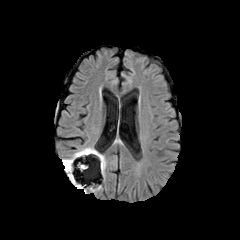
FLAIR MRI.
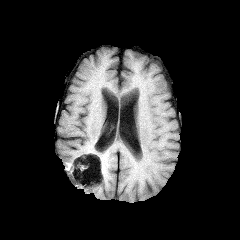
T1-weighted MR image of the same slice.
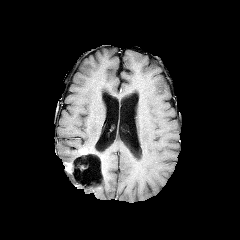
Post-contrast T1-weighted MR image of the same slice.
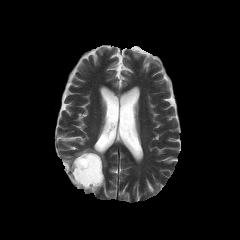
T2-weighted magnetic resonance.
The enhancing tumor is at <bbox>77, 149, 95, 155</bbox>. The non-enhancing tumor core appears at <bbox>74, 154, 103, 177</bbox>. 3 edema regions are located at <bbox>63, 147, 85, 171</bbox>, <bbox>66, 172, 75, 183</bbox>, <bbox>100, 159, 105, 174</bbox>.